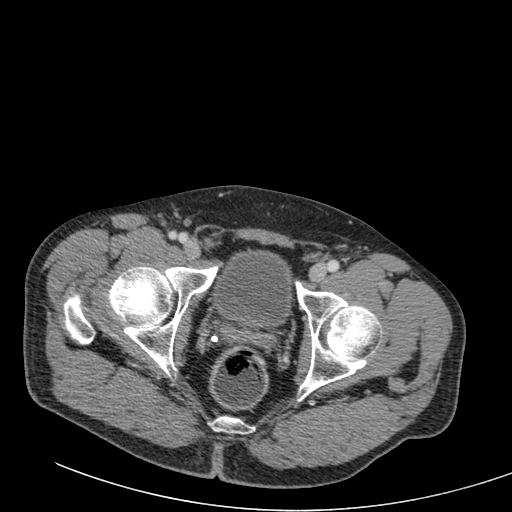 CT, Lower abdomen, 512x512 px

The urinary bladder lies within box(211, 249, 292, 330).